Computed tomography, 512x512

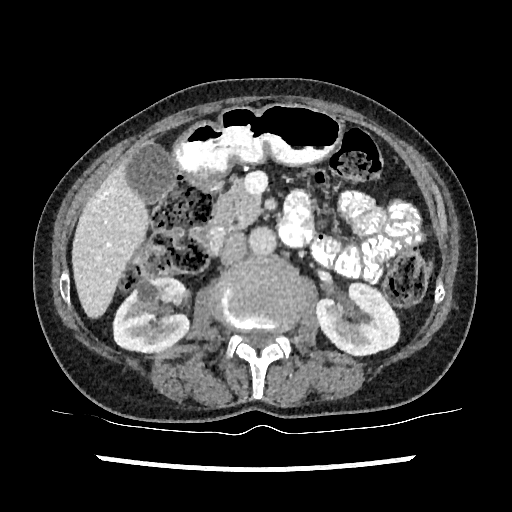 2 kidney regions are located at left=114, top=279, right=190, bottom=351; left=317, top=284, right=400, bottom=354. The liver appears at left=72, top=163, right=148, bottom=317.